Medial temporal lobe. Image width 33 mm. MRI. Slice 28 of 38.
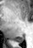
posterior hippocampus: left=11, top=37, right=23, bottom=42